Field of view 360x360 mm | CT | Liver 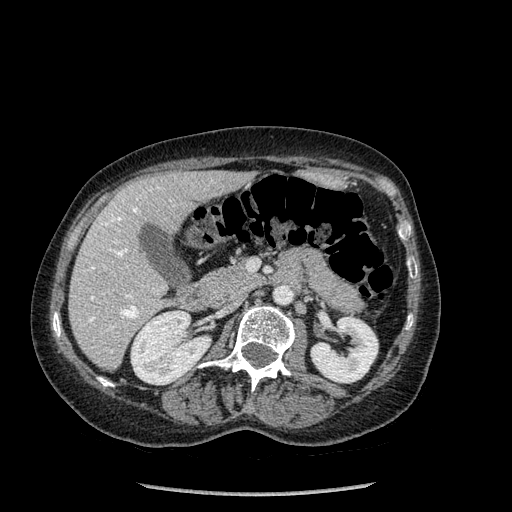 {
  "liver": [
    "(left=69, top=170, right=254, bottom=370)"
  ],
  "bone": [
    "(left=406, top=314, right=413, bottom=329)",
    "(left=398, top=224, right=410, bottom=239)",
    "(left=97, top=377, right=113, bottom=386)",
    "(left=52, top=312, right=60, bottom=337)",
    "(left=407, top=260, right=417, bottom=278)",
    "(left=198, top=306, right=295, bottom=391)"
  ],
  "kidney": [
    "(left=311, top=317, right=377, bottom=382)",
    "(left=131, top=311, right=210, bottom=384)"
  ]
}